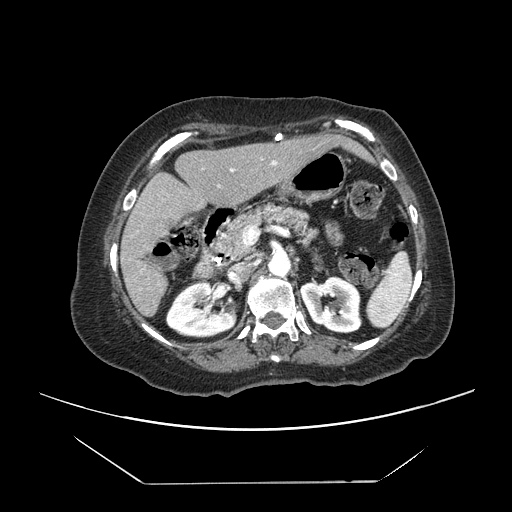 Liver. CT scan slice.

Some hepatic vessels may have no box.
<segmentation>
  <hepatic_vessel>231 169 232 170, 243 226 258 245</hepatic_vessel>
</segmentation>